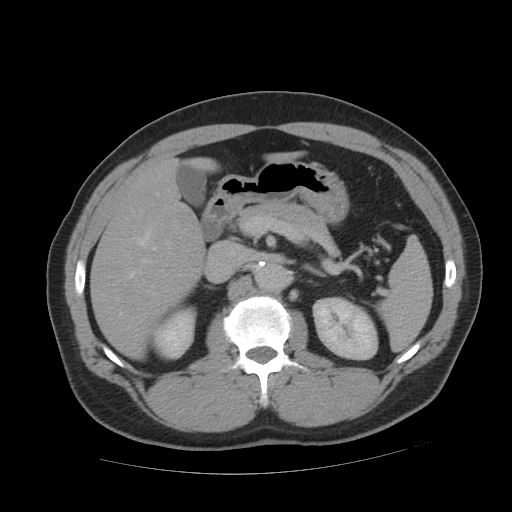

CT scan slice

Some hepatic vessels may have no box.
{
  "hepatic_vessel": [
    "left=166, top=243, right=168, bottom=246",
    "left=140, top=260, right=142, bottom=262",
    "left=126, top=268, right=144, bottom=279",
    "left=134, top=229, right=150, bottom=246",
    "left=152, top=246, right=156, bottom=249"
  ]
}